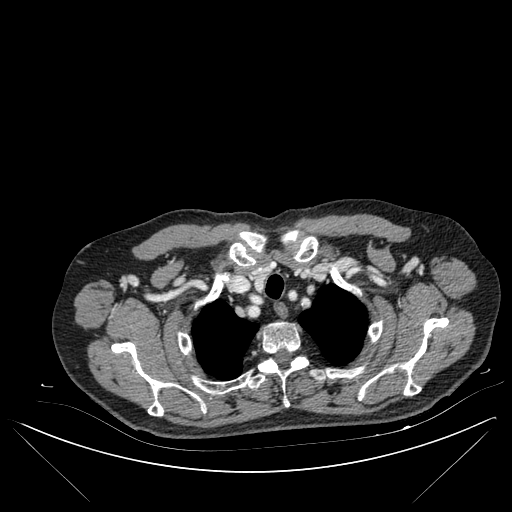
512x512. Computed tomography. Thorax.

lung:
  - x1=299, y1=284, x2=367, y2=365
  - x1=266, y1=276, x2=283, y2=298
  - x1=192, y1=300, x2=257, y2=379
bone:
  - x1=311, y1=367, x2=364, y2=379
  - x1=111, y1=342, x2=199, y2=415
  - x1=330, y1=264, x2=352, y2=290
  - x1=204, y1=272, x2=228, y2=303
  - x1=239, y1=232, x2=265, y2=251
  - x1=282, y1=230, x2=298, y2=242
  - x1=295, y1=236, x2=317, y2=262
  - x1=192, y1=357, x2=308, y2=393
  - x1=262, y1=323, x2=299, y2=353
  - x1=358, y1=318, x2=448, y2=400
  - x1=178, y1=332, x2=191, y2=354
  - x1=368, y1=321, x2=382, y2=341
  - x1=229, y1=242, x2=255, y2=266